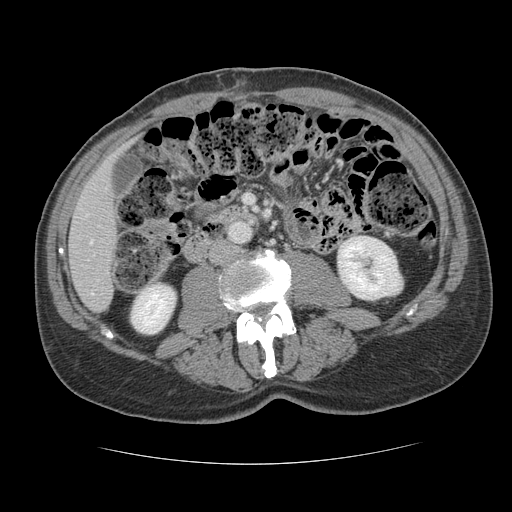
Computed tomography

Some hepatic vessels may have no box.
2 hepatic vessel regions appear at bbox(90, 240, 92, 242); bbox(91, 292, 93, 294).